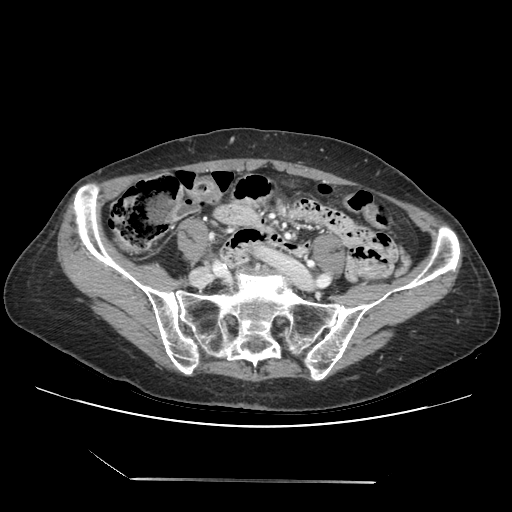 CT
Findings:
- pancreas: [211,203,260,225]